FLAIR MRI.
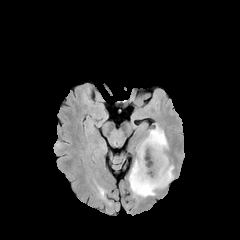
T1-weighted magnetic resonance.
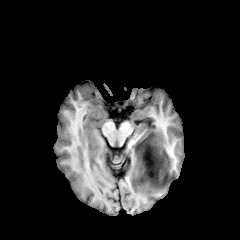
Post-contrast T1-weighted magnetic resonance.
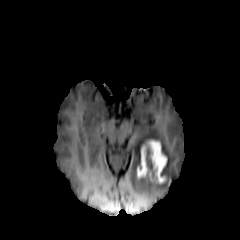
T2-weighted magnetic resonance.
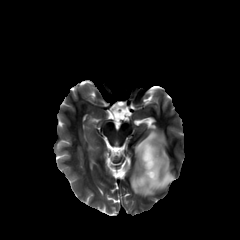
Head
Edema: bounding box (left=129, top=126, right=174, bottom=196).
Non-enhancing tumor core: bounding box (left=141, top=143, right=150, bottom=156), (left=140, top=163, right=156, bottom=182).
Enhancing tumor: bounding box (left=137, top=145, right=147, bottom=178), (left=147, top=140, right=166, bottom=183).